240x240 px. Slice 108/155.
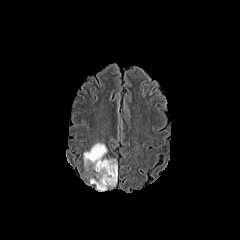
FLAIR MR image.
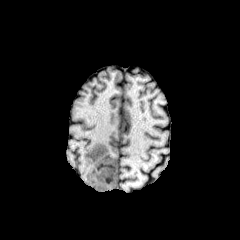
T1-weighted MR image.
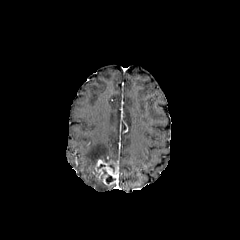
Post-contrast T1-weighted magnetic resonance.
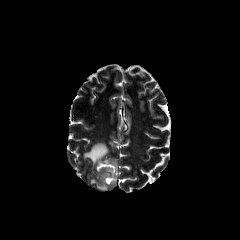
T2-weighted MRI.
enhancing tumor: (left=93, top=159, right=117, bottom=185) | non-enhancing tumor core: (left=105, top=174, right=115, bottom=184) | edema: (left=83, top=142, right=108, bottom=169), (left=90, top=176, right=109, bottom=189)